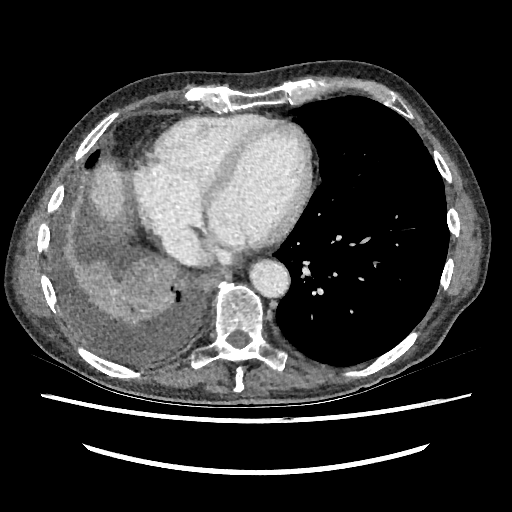

CT slice
<segmentation>
  <liver>90 162 124 220</liver>
</segmentation>